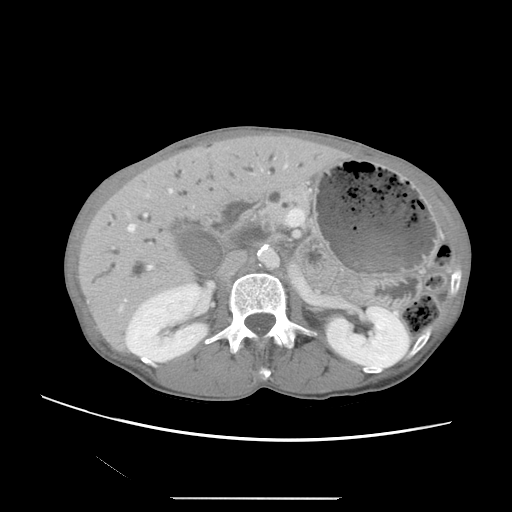
512x512 px. Computed tomography.

Pancreas — 301 264 307 283, 260 190 308 230.